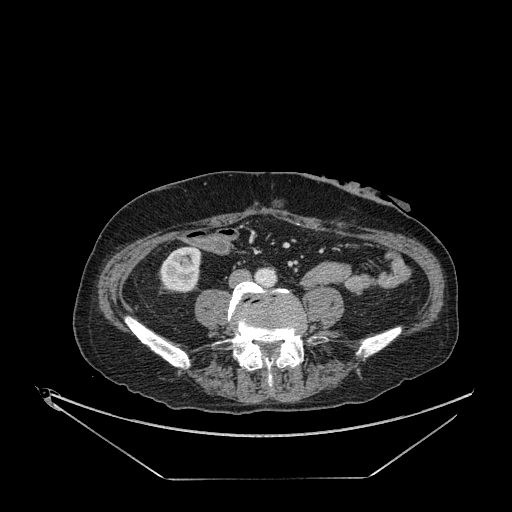
CT image. 512x512.

kidney:
  - [160, 247, 200, 291]